Brain; Field of view 240 mm wide, 1.00 mm slice spacing
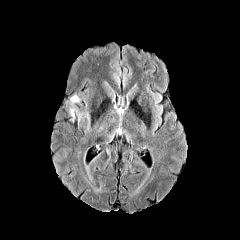
FLAIR MR.
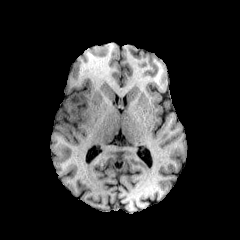
T1-weighted MR image.
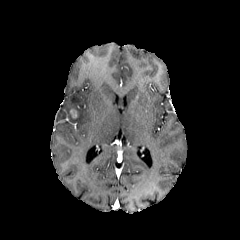
Post-contrast T1-weighted magnetic resonance.
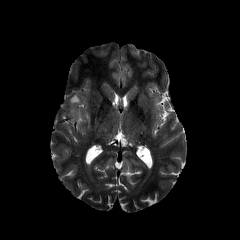
T2-weighted magnetic resonance.
{"enhancing_tumor": ["(69,109,77,118)"], "edema": ["(69,95,80,103)"]}